Field of view 240 mm wide, 1.00 mm slice spacing
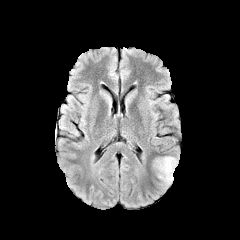
FLAIR MR.
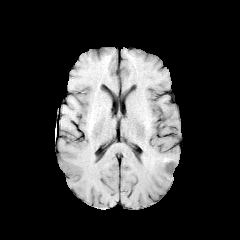
T1-weighted MR image of the same slice.
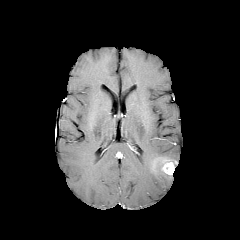
Post-contrast T1-weighted MRI.
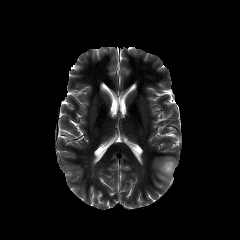
T2-weighted magnetic resonance.
enhancing tumor: left=162, top=161, right=177, bottom=175 | edema: left=154, top=156, right=178, bottom=185